Slice 7/41; 32x47; Field of view 32x47 mm; MRI
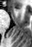
anterior_hippocampus:
  - <box>16,9,17,10</box>